CT image | Slice 76 of 104 | 512x512 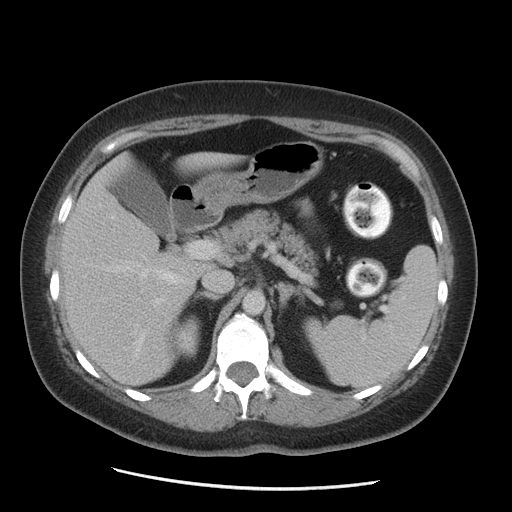

* liver: {"x1": 61, "y1": 156, "x2": 212, "y2": 384}, {"x1": 185, "y1": 153, "x2": 234, "y2": 165}